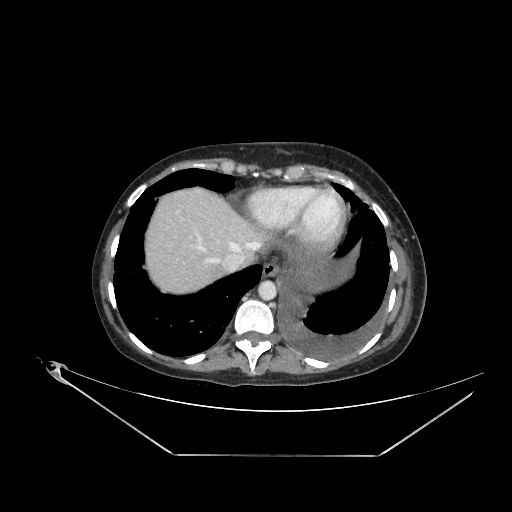
Computed tomography
{"liver": ["x1=149 y1=190 x2=268 y2=294"]}